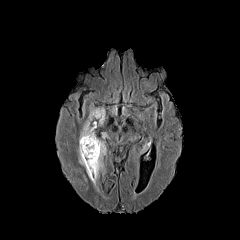
FLAIR magnetic resonance.
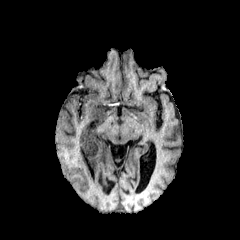
Same slice, T1-weighted MR image.
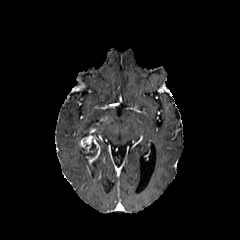
Same slice, post-contrast T1-weighted magnetic resonance.
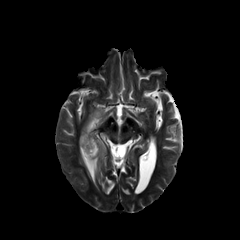
Same slice, T2-weighted MR.
Brain
4 edema regions are located at bbox(88, 107, 105, 126); bbox(79, 122, 89, 140); bbox(92, 140, 106, 179); bbox(77, 147, 94, 184). The enhancing tumor appears at bbox(81, 135, 98, 148). The non-enhancing tumor core is at bbox(79, 139, 98, 160).